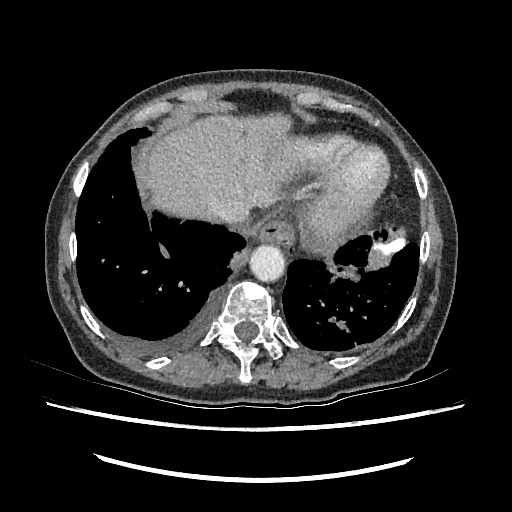 Computed tomography.
The liver is bounded by box=[146, 115, 305, 219]. The liver lesion lies within box=[149, 189, 155, 199].